Image size 240x240. Image width 240 mm.
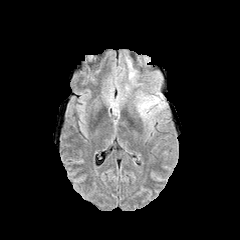
FLAIR MR.
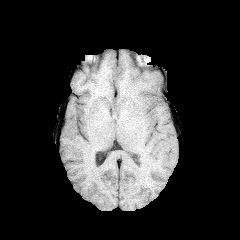
T1-weighted MR image.
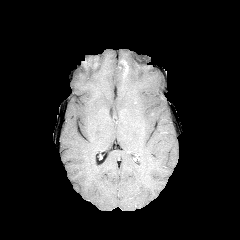
Post-contrast T1-weighted MR image.
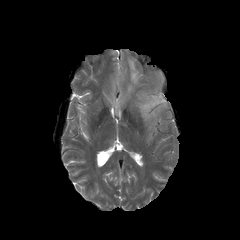
Same slice, T2-weighted MR.
2 edema regions appear at {"x1": 136, "y1": 90, "x2": 164, "y2": 124}, {"x1": 127, "y1": 63, "x2": 136, "y2": 84}.